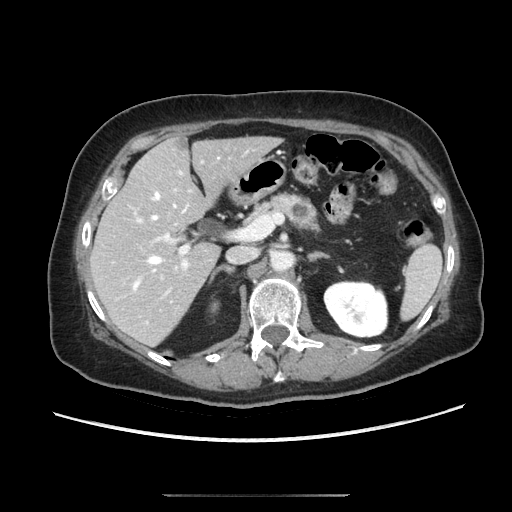 CT scan slice
pancreatic_tumor:
  - x1=291, y1=203, x2=308, y2=218
pancreas:
  - x1=249, y1=195, x2=315, y2=227